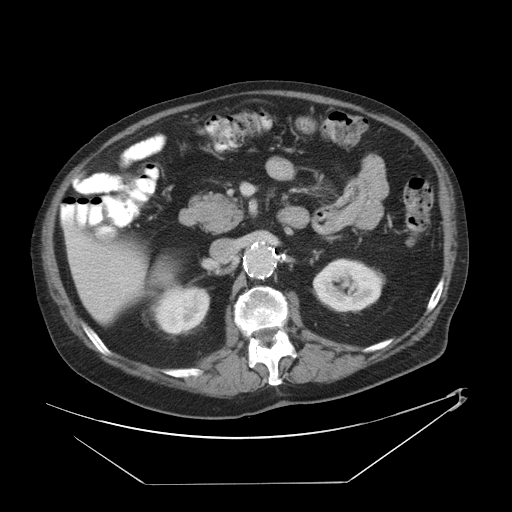
Abdomen | CT image

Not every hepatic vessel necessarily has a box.
<segmentation>
  <hepatic_vessel>(x1=97, y1=230, x2=102, y2=234), (x1=81, y1=225, x2=83, y2=226), (x1=99, y1=248, x2=102, y2=248), (x1=77, y1=227, x2=79, y2=228), (x1=66, y1=224, x2=81, y2=244), (x1=69, y1=250, x2=76, y2=262)</hepatic_vessel>
</segmentation>